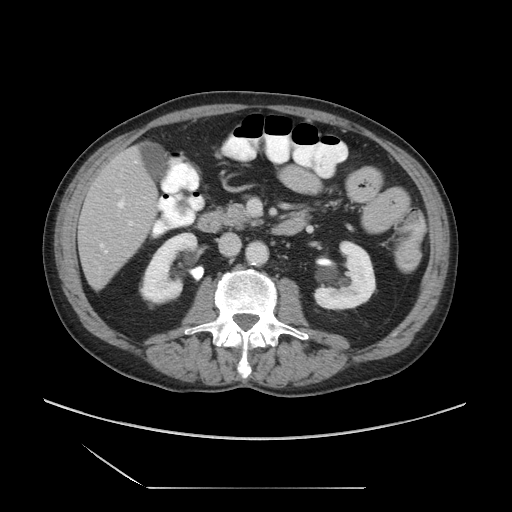

Liver, CT slice
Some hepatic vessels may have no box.
{
  "hepatic_vessel": [
    "(x1=135, y1=161, x2=136, y2=162)",
    "(x1=124, y1=243, x2=125, y2=244)",
    "(x1=129, y1=221, x2=132, y2=225)",
    "(x1=118, y1=198, x2=124, y2=207)",
    "(x1=104, y1=250, x2=106, y2=253)",
    "(x1=116, y1=189, x2=121, y2=191)",
    "(x1=100, y1=244, x2=103, y2=247)"
  ]
}